FLAIR MRI.
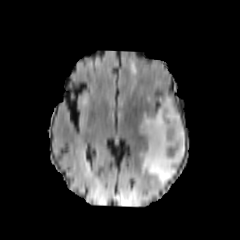
T1-weighted MR.
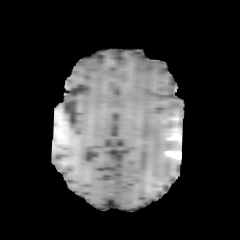
Post-contrast T1-weighted MR.
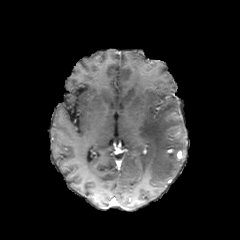
T2-weighted MR image.
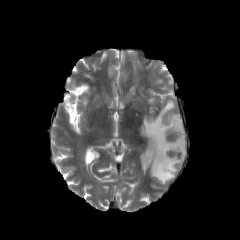
Brain | 240x240 px
edema:
  - <bbox>140, 97, 186, 183</bbox>
  - <bbox>129, 64, 138, 77</bbox>